CT image; Abdomen; Slice 308 of 771; Field of view 373 mm wide, 0.80 mm slice spacing 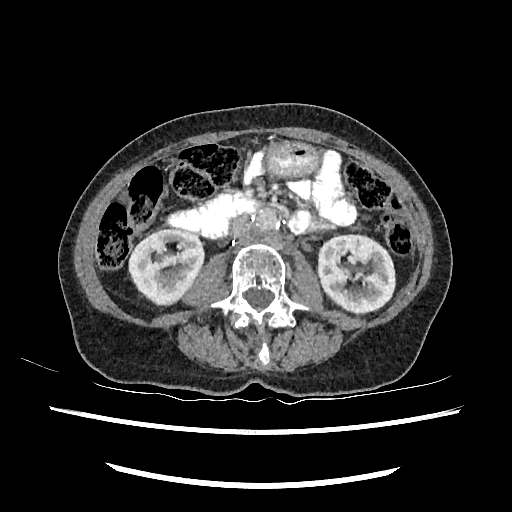

Kidney: bounding box (319, 235, 394, 312), (129, 228, 203, 303).